FLAIR magnetic resonance.
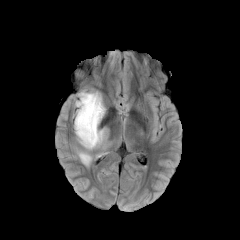
T1-weighted MR image.
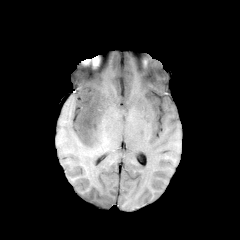
Post-contrast T1-weighted MR.
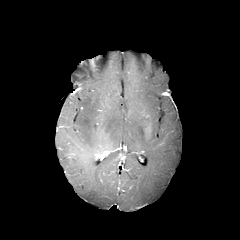
T2-weighted MRI.
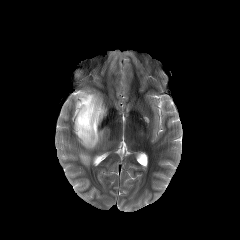
Brain, 240x240
edema: box(73, 89, 106, 150); box(79, 152, 92, 165)